Field of view 360 mm wide, 1.25 mm slice spacing | CT | Abdomen
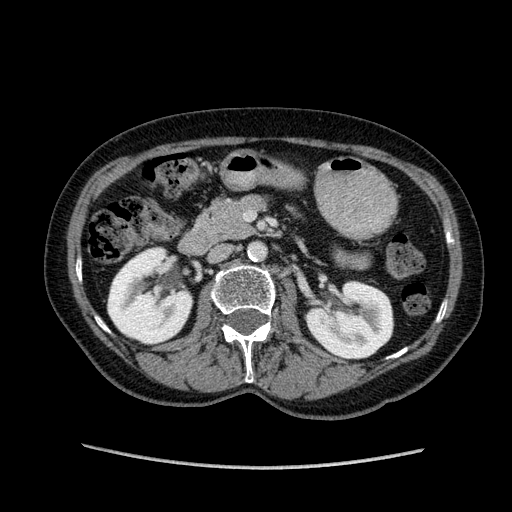 2 kidney regions are located at (108,249,191,343), (307,277,392,357).